CT. 512x512 px. Slice index 70. Abdomen. 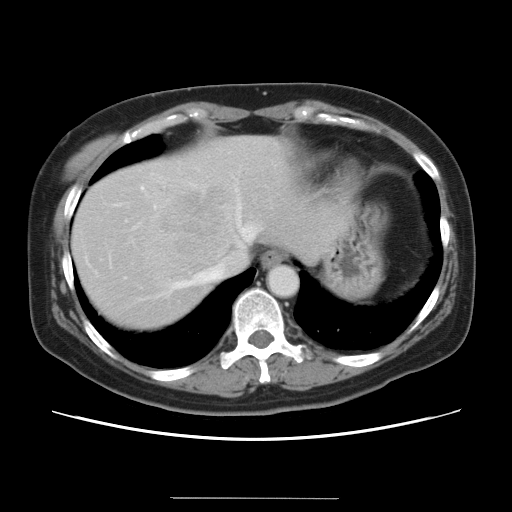 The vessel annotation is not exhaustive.
liver tumor: [158,187,234,267] | hepatic vessel: [125,220,126,221], [141,187,142,189], [109,261,110,265], [86,261,89,265], [154,252,245,297], [116,204,120,205], [154,206,155,207], [236,205,253,236], [124,278,125,279], [94,271,96,273], [134,226,137,228]